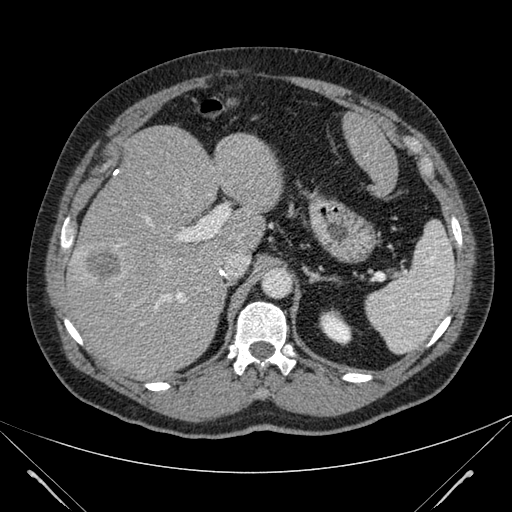 Liver; CT
Kidney: {"x1": 321, "y1": 313, "x2": 350, "y2": 342}.
Liver: {"x1": 54, "y1": 126, "x2": 281, "y2": 382}, {"x1": 343, "y1": 112, "x2": 397, "y2": 195}.
Liver lesion: {"x1": 84, "y1": 246, "x2": 122, "y2": 288}.